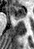 MR | Hippocampus

<segmentation>
  <anterior_hippocampus>left=9, top=6, right=25, bottom=19</anterior_hippocampus>
</segmentation>